FLAIR MRI.
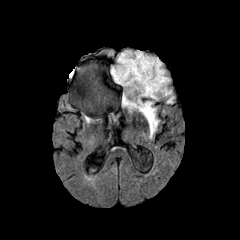
T1-weighted magnetic resonance.
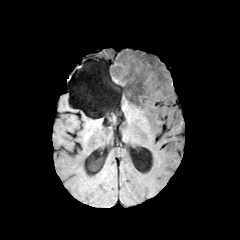
Post-contrast T1-weighted MRI.
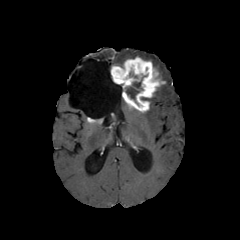
T2-weighted MR image.
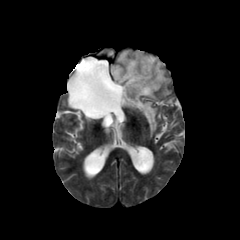
Head.
{"edema": ["111,50,174,103", "142,100,159,136"], "non-enhancing_tumor_core": ["126,82,140,99"], "enhancing_tumor": ["111,56,165,111"]}